Image size 512x512. Slice 588/871. CT image.

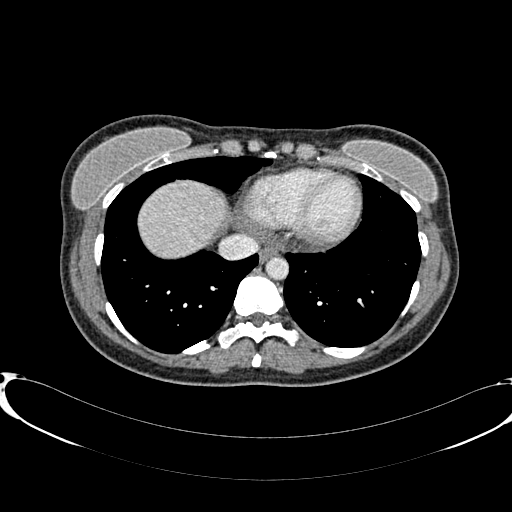
The liver is bounded by [139, 181, 226, 257].